CT slice

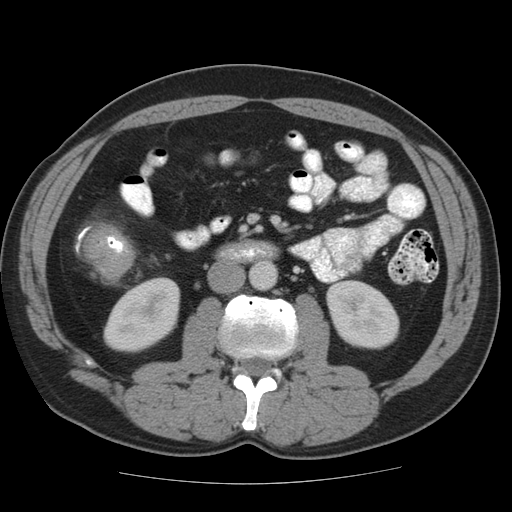
<segmentation>
  <colon_tumor>84, 227, 134, 279</colon_tumor>
</segmentation>